Field of view 240x240 mm, 240x240
FLAIR MRI.
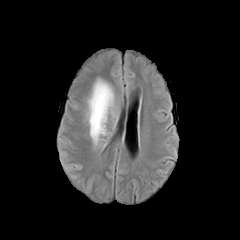
T1-weighted MRI.
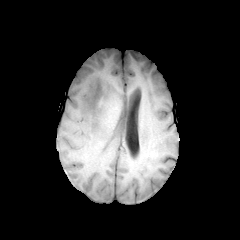
Post-contrast T1-weighted MR image.
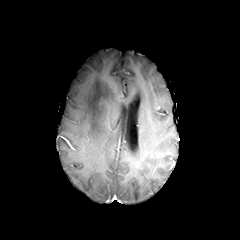
T2-weighted MR image.
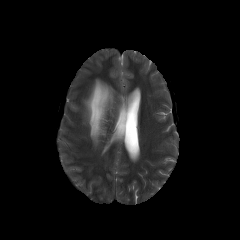
The edema is at x1=85, y1=79, x2=113, y2=143.